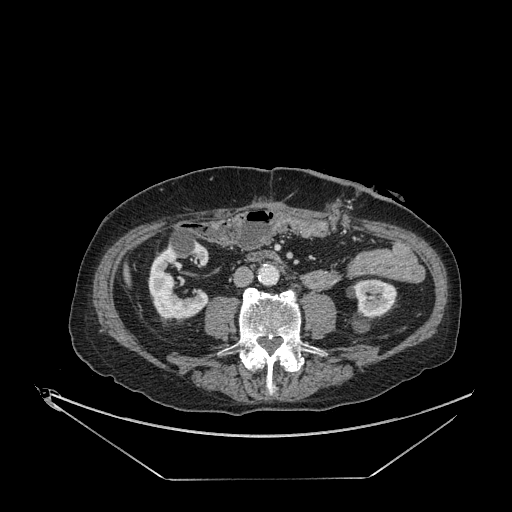

Image size 512x512. Computed tomography.
Annotated regions:
• kidney: 149,246,207,318; 192,243,207,265; 353,280,396,317